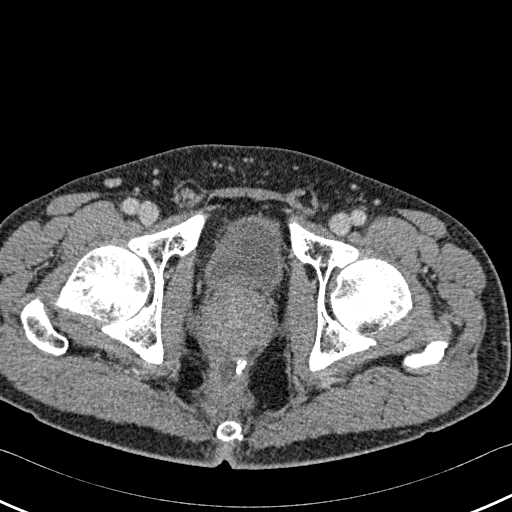
CT slice, Pelvis
Segmented structures:
- urinary bladder: [204,214,284,299]
- bone: [216,421,243,440], [56,215,203,365], [290,223,411,371], [404,341,446,367], [21,299,67,354]